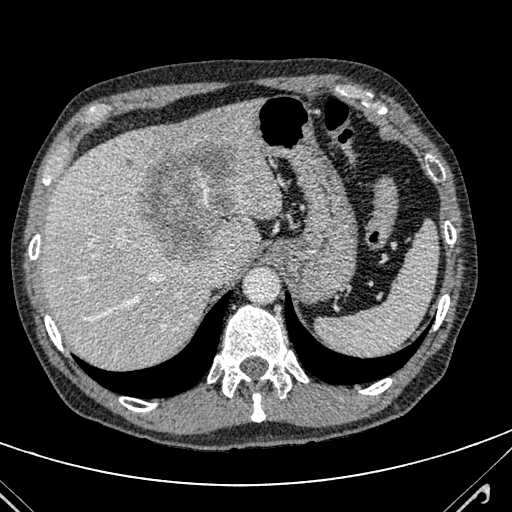

512x512. CT.

Segmented structures:
- liver: 42 100 281 369
- liver lesion: 137 139 238 263